Slice 45/155 | Brain
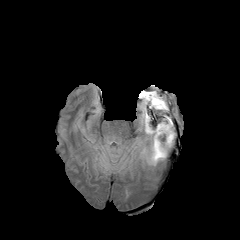
FLAIR MR.
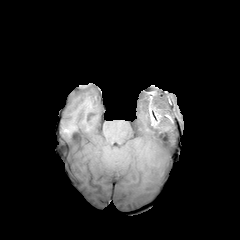
Same slice, T1-weighted MR.
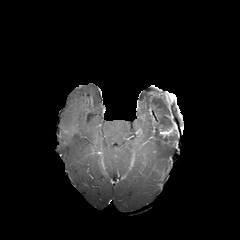
Same slice, post-contrast T1-weighted MRI.
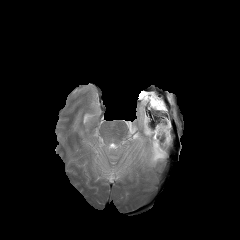
T2-weighted magnetic resonance of the same slice.
Non-enhancing tumor core — (150, 128, 171, 137).
Edema — (94, 90, 173, 173).